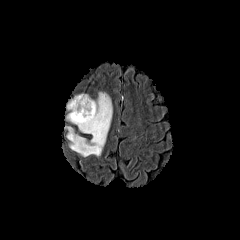
FLAIR MRI.
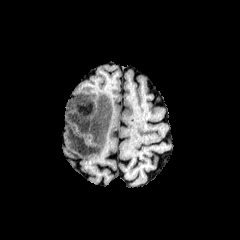
T1-weighted MRI of the same slice.
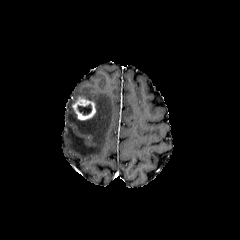
Post-contrast T1-weighted MR image.
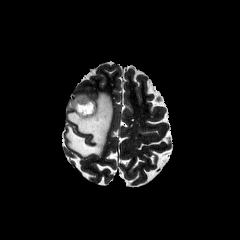
T2-weighted MR image.
Brain
enhancing_tumor:
  - box(71, 99, 95, 121)
non-enhancing_tumor_core:
  - box(71, 94, 90, 106)
  - box(76, 103, 91, 115)
edema:
  - box(64, 91, 112, 156)